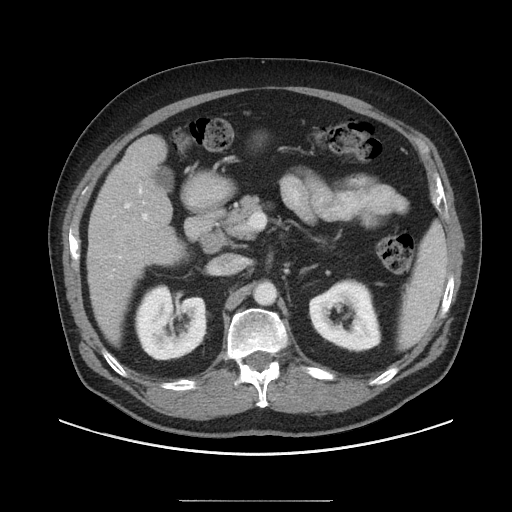
CT scan slice. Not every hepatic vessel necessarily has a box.
Hepatic vessel at rect(139, 187, 141, 192); rect(143, 214, 146, 219); rect(125, 203, 129, 207).
Liver tumor at rect(123, 238, 136, 248).